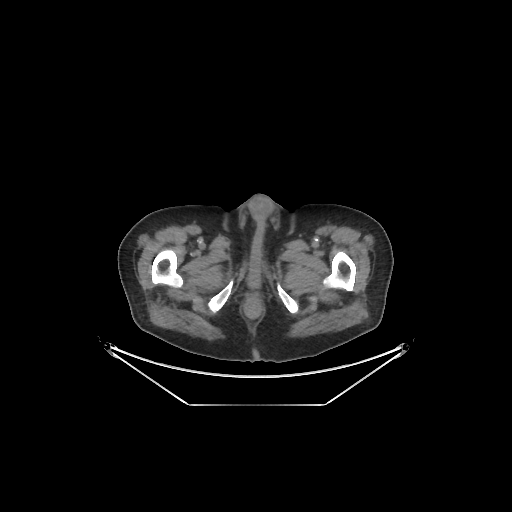
Image size 512x512; CT image

4 bone regions are bounded by 278:284:297:312, 151:249:182:287, 208:281:232:312, 323:251:355:290.